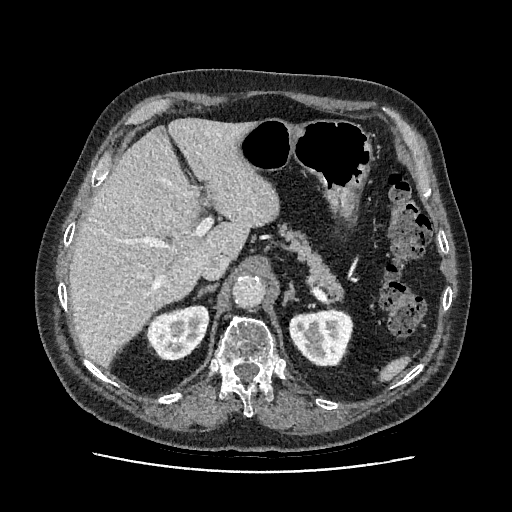
CT scan slice | Abdomen
<segmentation>
  <liver>box(69, 119, 277, 366)</liver>
  <kidney>box(148, 307, 208, 359); box(290, 311, 351, 365)</kidney>
</segmentation>